CT slice | Abdomen
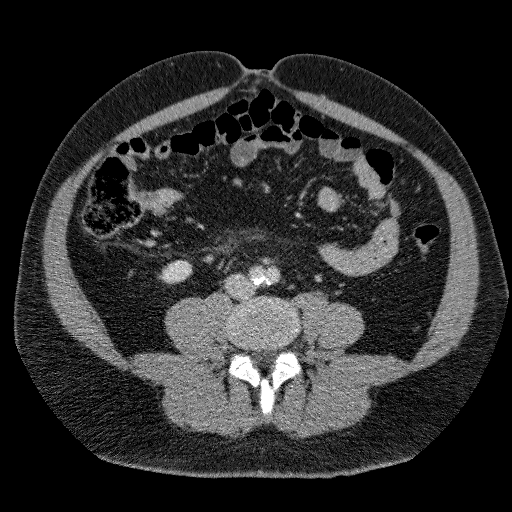 {
  "kidney": [
    "(164,261,190,281)"
  ]
}